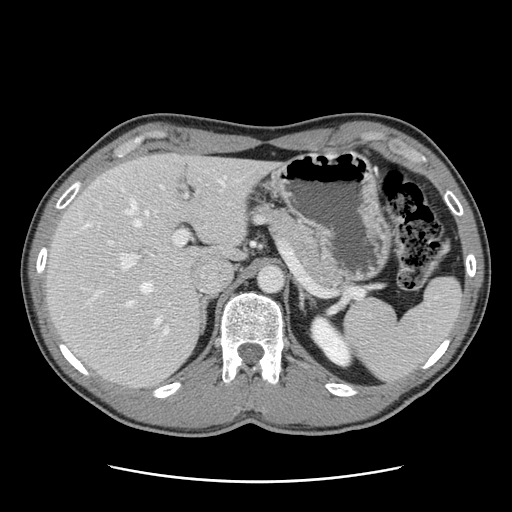 CT scan slice, Image size 512x512
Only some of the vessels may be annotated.
Principal 15 of 16 hepatic vessel regions at [145, 211, 148, 214], [173, 231, 187, 245], [127, 301, 133, 305], [141, 282, 151, 292], [163, 327, 167, 334], [81, 222, 89, 228], [121, 254, 138, 268], [86, 292, 100, 302], [160, 186, 163, 187], [125, 201, 135, 214], [134, 220, 140, 225], [108, 241, 111, 244], [218, 175, 225, 185], [184, 194, 186, 196], [155, 318, 160, 325].